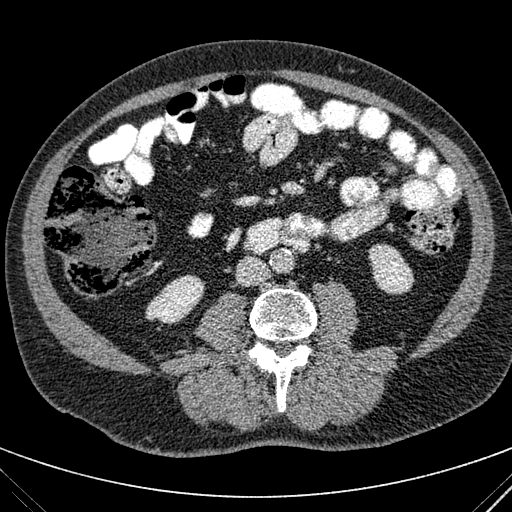
Computed tomography. Image size 512x512.

2 kidney regions are located at [x1=369, y1=244, x2=413, y2=293], [x1=146, y1=275, x2=203, y2=322].